Field of view 500x500 mm | Liver | Computed tomography
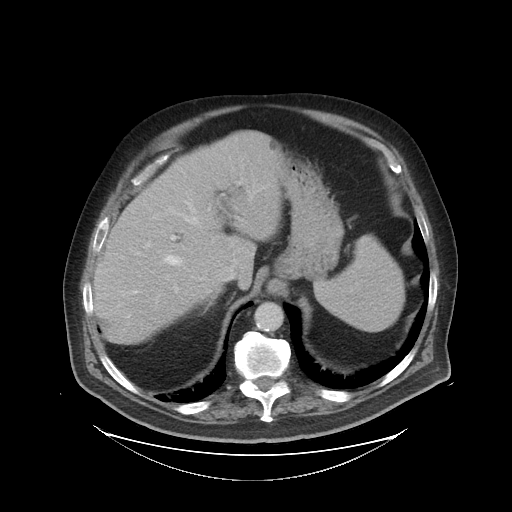
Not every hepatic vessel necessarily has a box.
5 hepatic vessel regions appear at left=175, top=287, right=177, bottom=291; left=164, top=256, right=181, bottom=264; left=171, top=236, right=175, bottom=239; left=249, top=191, right=256, bottom=200; left=170, top=199, right=199, bottom=224.